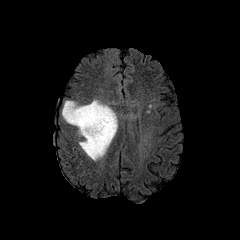
FLAIR magnetic resonance.
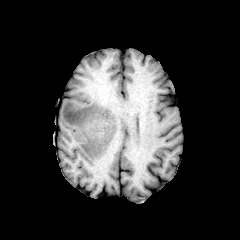
T1-weighted magnetic resonance.
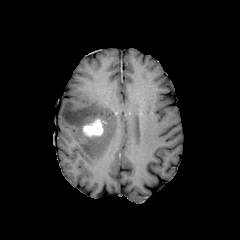
Post-contrast T1-weighted MR.
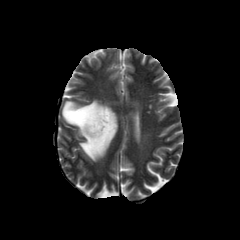
T2-weighted magnetic resonance.
enhancing tumor: <bbox>82, 118, 103, 136</bbox> | edema: <bbox>60, 99, 117, 161</bbox> | non-enhancing tumor core: <bbox>82, 116, 105, 138</bbox>